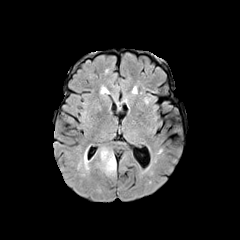
FLAIR MRI.
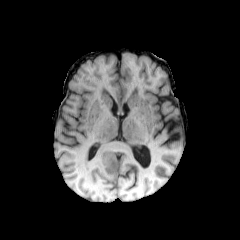
T1-weighted MR of the same slice.
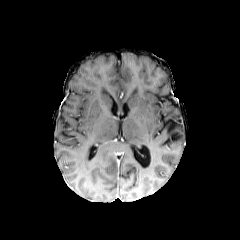
Post-contrast T1-weighted MR image.
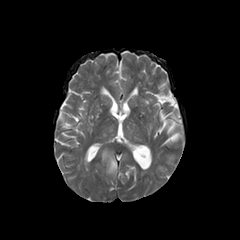
T2-weighted magnetic resonance.
240x240, Brain
Edema — bbox=[100, 147, 116, 174]; bbox=[83, 147, 89, 170].